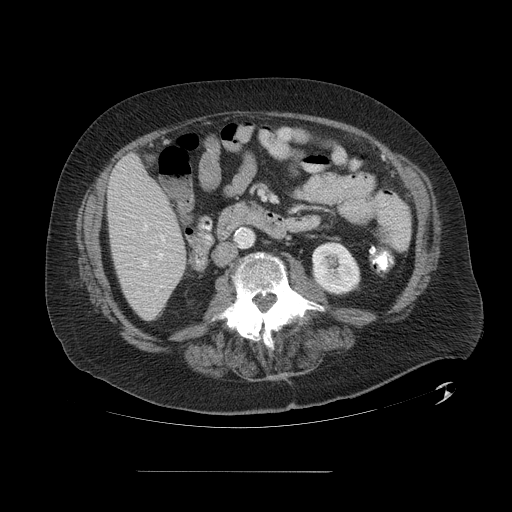

CT; Liver; 512x512 px

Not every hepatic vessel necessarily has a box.
Hepatic vessel at l=155, t=249, r=162, b=258; l=159, t=285, r=162, b=286; l=155, t=235, r=164, b=240; l=143, t=223, r=147, b=230; l=143, t=261, r=147, b=266; l=155, t=290, r=157, b=292.